Computed tomography, Abdomen 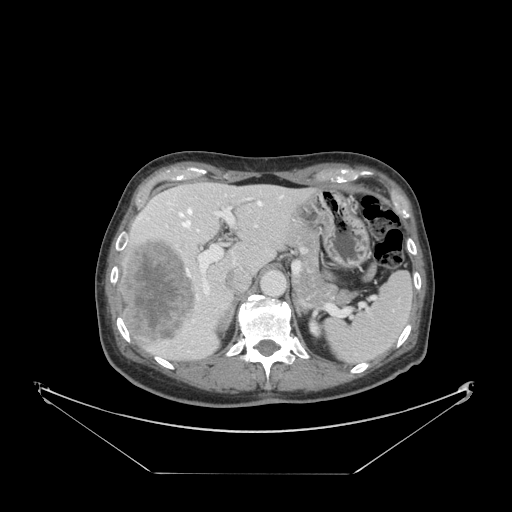

{"spleen": ["327 272 414 364"]}